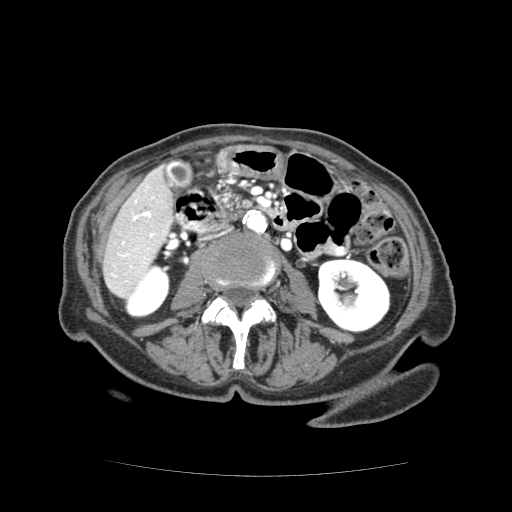 CT. Segmented structures:
- pancreas: <bbox>220, 186, 245, 210</bbox>